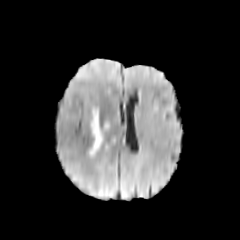
FLAIR MRI.
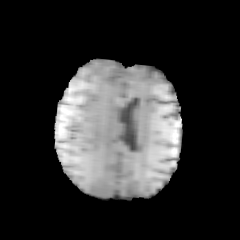
T1-weighted magnetic resonance.
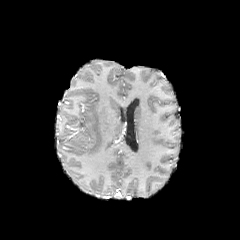
Post-contrast T1-weighted MR.
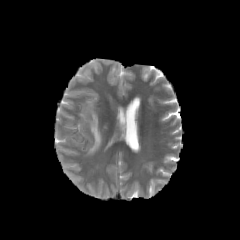
Same slice, T2-weighted MRI.
Brain
Segmented structures:
• edema: <box>87,110,103,157</box>